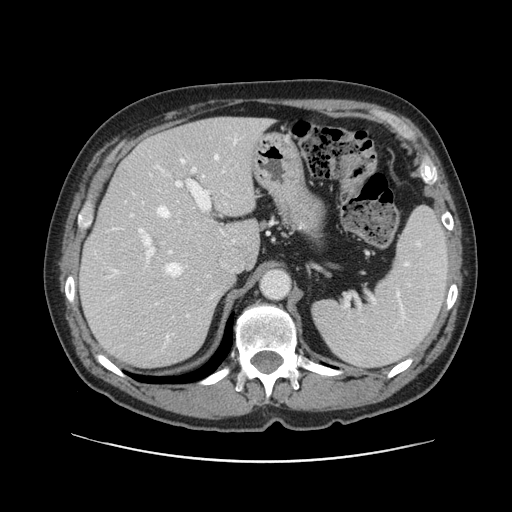

CT slice.
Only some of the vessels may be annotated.
14 hepatic vessel regions are located at 157:206:168:216, 113:270:117:272, 156:165:163:171, 192:168:195:171, 130:215:133:216, 176:181:181:186, 187:179:210:210, 169:251:171:252, 166:335:168:340, 214:155:217:159, 234:138:236:142, 181:159:184:162, 165:263:180:275, 138:229:153:256.